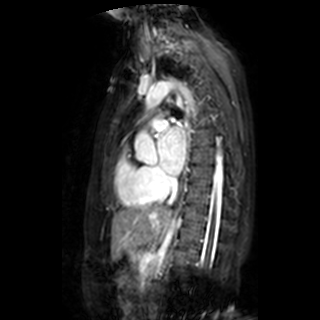
MRI. Image size 320x320.
The left atrium appears at rect(158, 127, 185, 174).